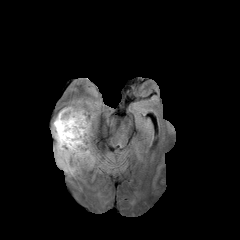
FLAIR MRI.
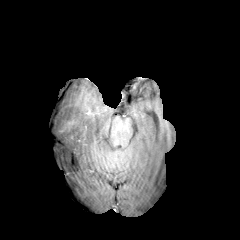
T1-weighted MRI of the same slice.
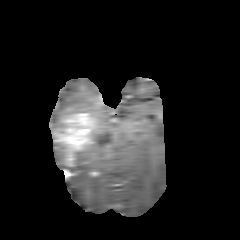
Same slice, post-contrast T1-weighted MRI.
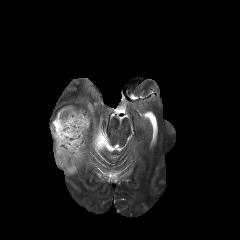
Same slice, T2-weighted MRI.
240x240
enhancing tumor: region(53, 108, 93, 165) | edema: region(51, 105, 84, 135); region(53, 143, 94, 176) | non-enhancing tumor core: region(56, 150, 63, 160)